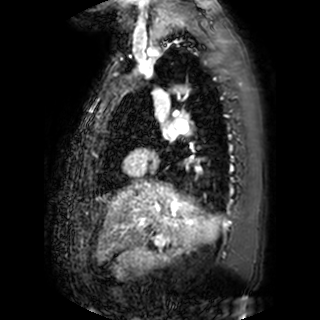
320x320 px. MRI slice.

Annotated regions:
• left atrium: 166,127,176,137